FLAIR magnetic resonance.
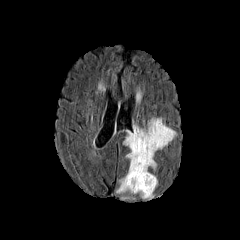
T1-weighted MRI.
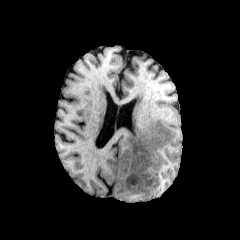
Post-contrast T1-weighted MR.
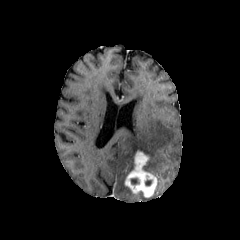
T2-weighted magnetic resonance.
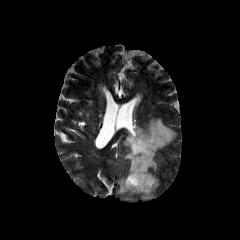
Head.
Non-enhancing tumor core at box(130, 178, 139, 184).
Edema at box(123, 117, 176, 175); box(116, 176, 135, 199); box(137, 191, 153, 199).
Enhancing tumor at box(124, 150, 157, 197).